240x240. Brain.
FLAIR MR image.
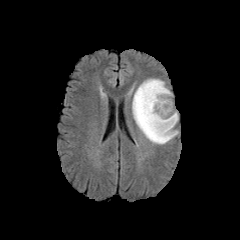
T1-weighted MRI.
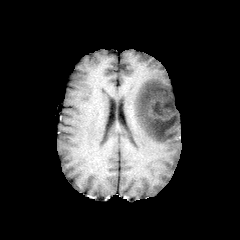
Post-contrast T1-weighted MR image.
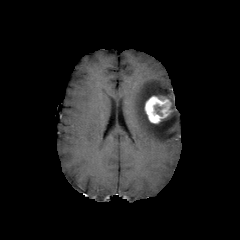
T2-weighted MRI.
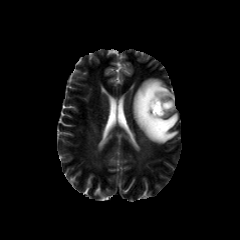
Edema at (x1=132, y1=78, x2=178, y2=144).
Enhancing tumor at (x1=144, y1=93, x2=175, y2=123).